CT scan slice, 512x512 px 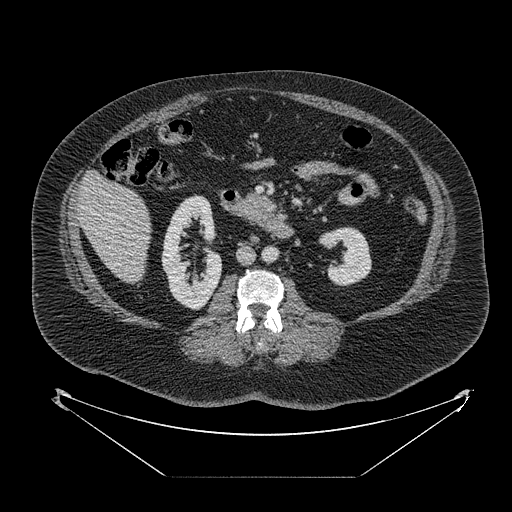
The pancreas is at 235, 193, 279, 223. The pancreatic tumor is at 256, 200, 270, 213.